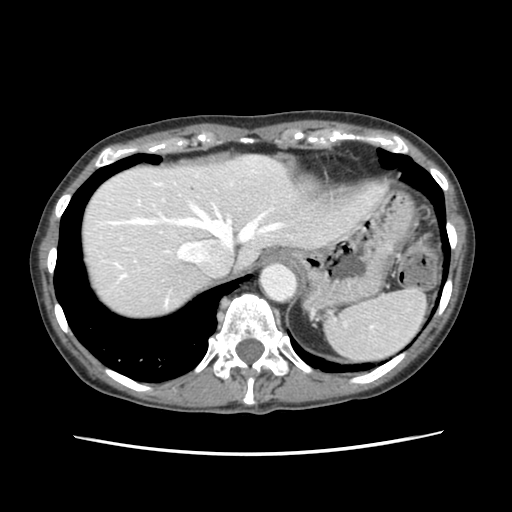

CT. Abdomen. 512x512 px.

Segmented structures:
- spleen: (x1=323, y1=290, x2=427, y2=362)